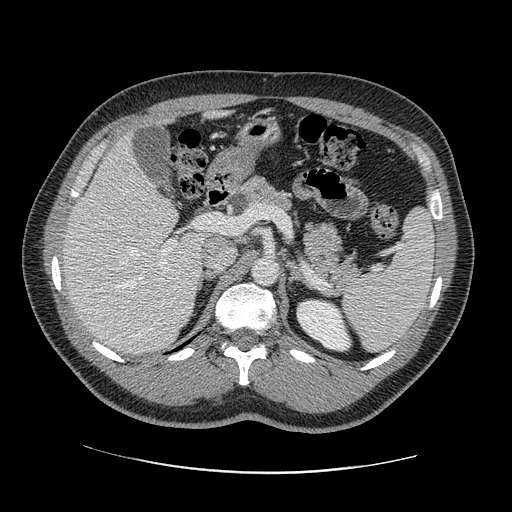
Image size 512x512, CT slice
The pancreatic tumor is bounded by 228, 192, 249, 216. The pancreas is located at 226, 175, 361, 287.